FLAIR MR.
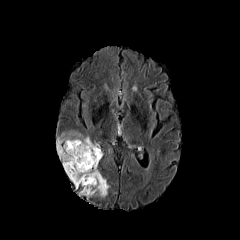
T1-weighted MR image.
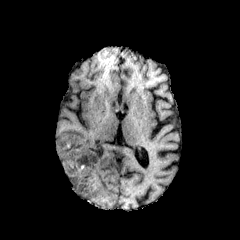
Post-contrast T1-weighted MR image.
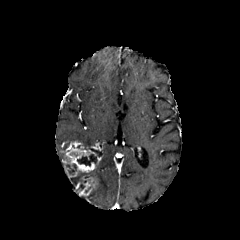
T2-weighted MRI.
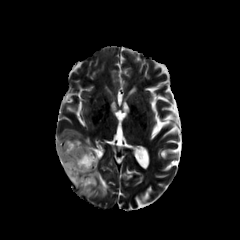
Head, 240x240
Annotated regions:
- non-enhancing tumor core: region(66, 163, 77, 175); region(77, 148, 99, 166)
- enhancing tumor: region(64, 140, 101, 177); region(80, 176, 98, 196)
- edema: region(71, 168, 109, 198); region(58, 132, 95, 150)